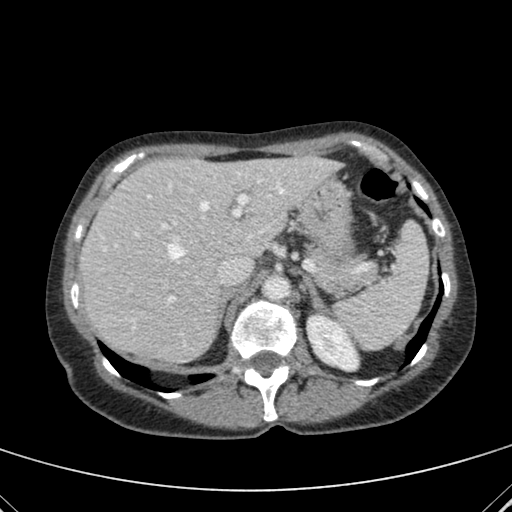

CT image

The kidney lies within {"x1": 308, "y1": 316, "x2": 357, "y2": 365}. The liver is located at {"x1": 79, "y1": 156, "x2": 336, "y2": 362}.